Head.
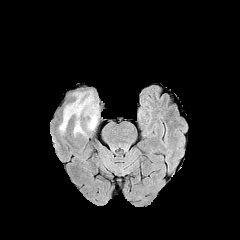
FLAIR magnetic resonance.
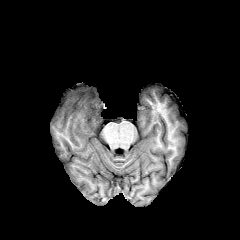
T1-weighted MRI.
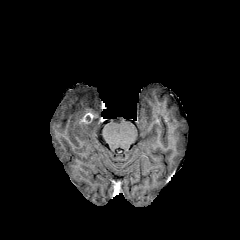
Same slice, post-contrast T1-weighted MRI.
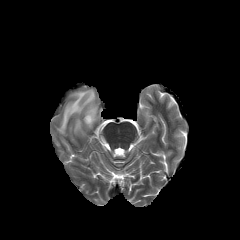
T2-weighted MR image.
The enhancing tumor lies within x1=80, y1=109, x2=96, y2=123. 3 edema regions are located at x1=59, y1=90, x2=98, y2=134; x1=73, y1=118, x2=86, y2=136; x1=86, y1=117, x2=98, y2=130.